Slice 85/130, MR, Heart

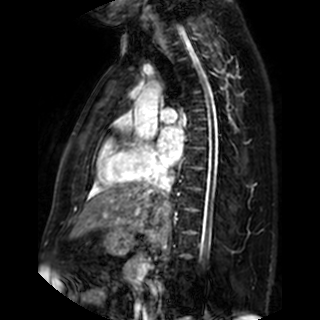

The left atrium is bounded by <box>157,126,183,165</box>.